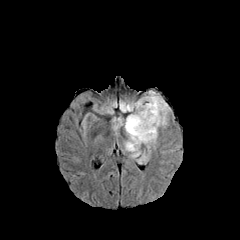
FLAIR MR image.
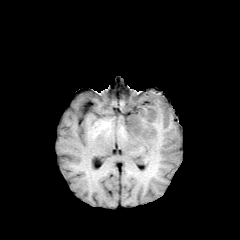
T1-weighted magnetic resonance.
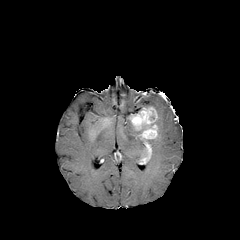
Post-contrast T1-weighted magnetic resonance of the same slice.
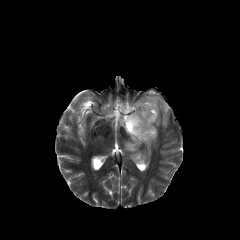
T2-weighted MR image of the same slice.
edema:
  - bbox(112, 116, 145, 161)
  - bbox(119, 90, 172, 149)
enhancing_tumor:
  - bbox(130, 107, 154, 129)
  - bbox(139, 142, 151, 164)
  - bbox(141, 125, 157, 138)
non-enhancing_tumor_core:
  - bbox(125, 110, 156, 145)